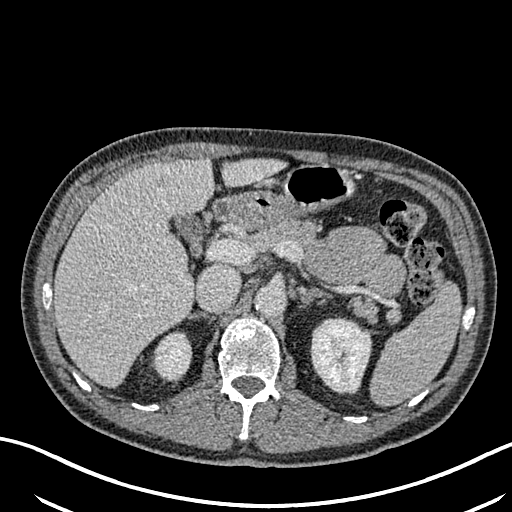
CT scan slice.
Liver: bounding box (x1=223, y1=158, x2=283, y2=187), (x1=55, y1=159, x2=212, y2=386).
Kidney: bounding box (x1=312, y1=320, x2=370, y2=391), (x1=156, y1=334, x2=190, y2=378).
Hepatic lesion: bounding box (x1=154, y1=176, x2=168, y2=187).